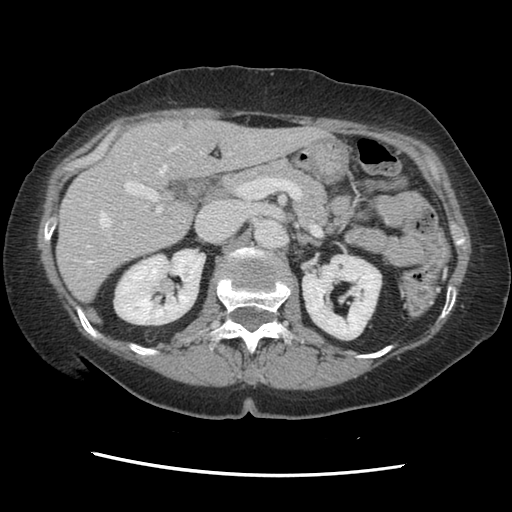

CT scan slice | Abdomen

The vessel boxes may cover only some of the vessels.
9 hepatic vessel regions appear at [x1=168, y1=144, x2=179, y2=151], [x1=125, y1=182, x2=157, y2=199], [x1=159, y1=166, x2=166, y2=173], [x1=133, y1=162, x2=135, y2=164], [x1=156, y1=206, x2=161, y2=211], [x1=100, y1=212, x2=110, y2=226], [x1=89, y1=261, x2=91, y2=263], [x1=228, y1=152, x2=230, y2=154], [x1=251, y1=143, x2=252, y2=145]. The liver tumor is located at [x1=182, y1=121, x2=191, y2=129].